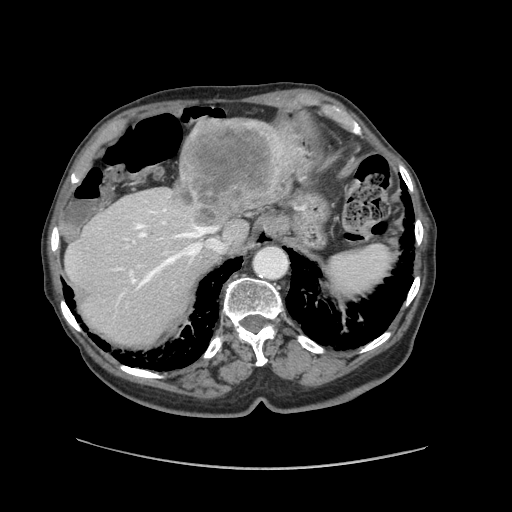

512x512 px | Liver | CT
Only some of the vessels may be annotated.
hepatic vessel: 138,242,202,287; 162,221,165,223; 139,232,145,236; 206,239,224,252; 172,224,217,238; 135,224,145,229 | liver tumor: 179,121,290,225